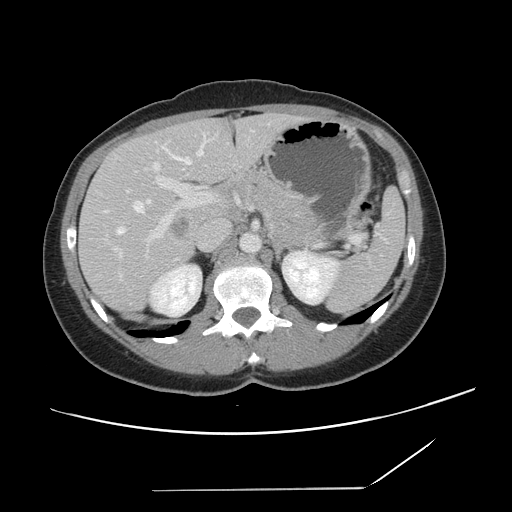 CT; Abdomen; Image size 512x512
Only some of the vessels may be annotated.
Findings:
• liver tumor: [x1=175, y1=219, x2=189, y2=237]
• hepatic vessel: [x1=117, y1=228, x2=123, y2=233], [x1=156, y1=149, x2=158, y2=151], [x1=153, y1=162, x2=159, y2=171], [x1=251, y1=130, x2=253, y2=131], [x1=134, y1=201, x2=143, y2=212], [x1=190, y1=204, x2=193, y2=205], [x1=156, y1=180, x2=184, y2=193], [x1=165, y1=224, x2=166, y2=226], [x1=149, y1=234, x2=153, y2=238], [x1=114, y1=248, x2=121, y2=256], [x1=156, y1=231, x2=162, y2=236], [x1=162, y1=145, x2=190, y2=164], [x1=198, y1=134, x2=211, y2=155], [x1=126, y1=190, x2=128, y2=191], [x1=148, y1=200, x2=149, y2=202]